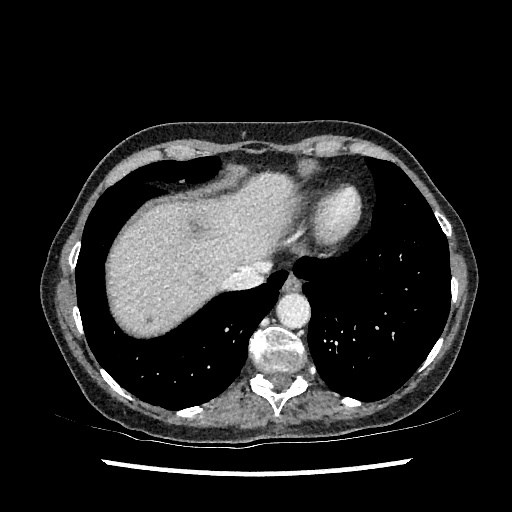 CT slice. 512x512.

Hepatic lesion at x1=195 y1=270 x2=203 y2=277, x1=187 y1=216 x2=209 y2=240.
Liver at x1=108 y1=174 x2=294 y2=332.